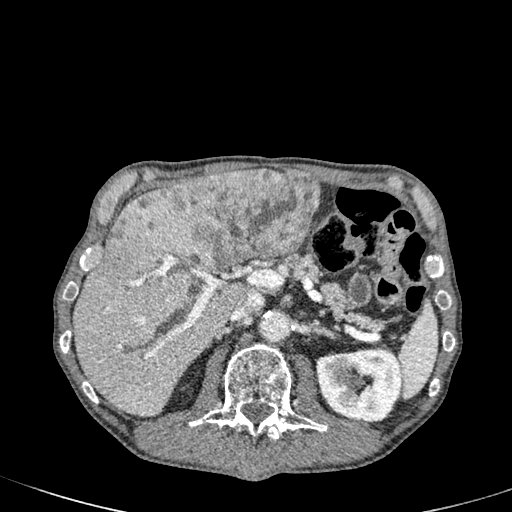

CT slice | 512x512
Liver: (left=72, top=188, right=246, bottom=416).
Liver lesion: (left=108, top=228, right=120, bottom=237), (left=139, top=195, right=150, bottom=207), (left=162, top=169, right=318, bottom=270).
Kidney: (left=315, top=350, right=406, bottom=421).